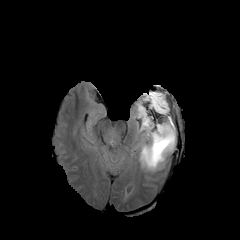
FLAIR MR.
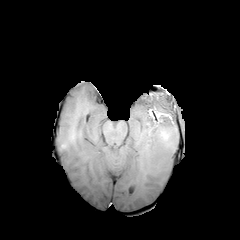
T1-weighted magnetic resonance of the same slice.
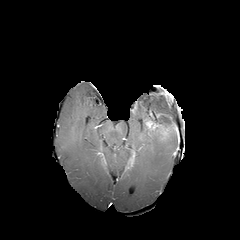
Post-contrast T1-weighted MR.
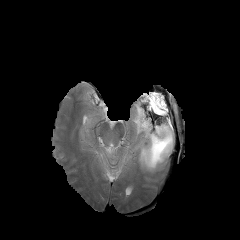
Same slice, T2-weighted magnetic resonance.
Head
Findings:
• edema: bbox(121, 92, 175, 173); bbox(98, 141, 117, 162)
• enhancing tumor: bbox(161, 127, 171, 138)
• non-enhancing tumor core: bbox(141, 130, 151, 140); bbox(147, 120, 164, 137)